FLAIR magnetic resonance.
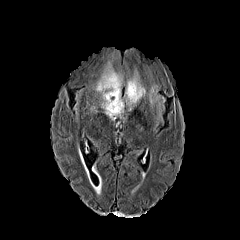
T1-weighted MR.
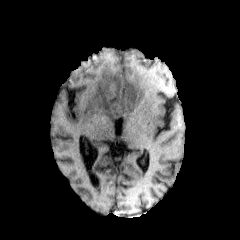
Post-contrast T1-weighted MR image.
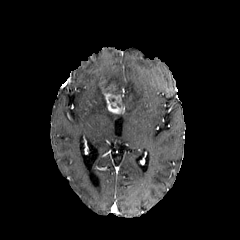
T2-weighted magnetic resonance.
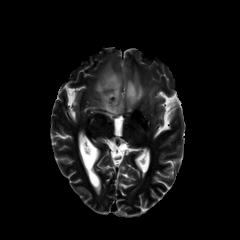
The non-enhancing tumor core lies within (104, 84, 116, 94). The enhancing tumor appears at (101, 87, 124, 114). 3 edema regions are located at (92, 78, 123, 120), (101, 61, 124, 96), (121, 68, 164, 125).